FLAIR MR image.
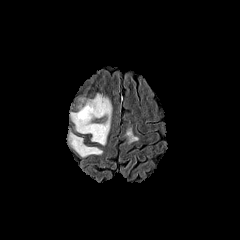
T1-weighted MR.
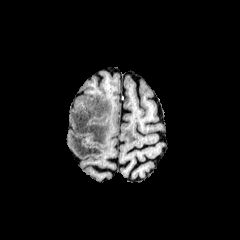
Post-contrast T1-weighted magnetic resonance.
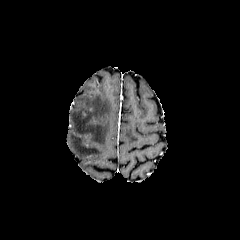
T2-weighted MR.
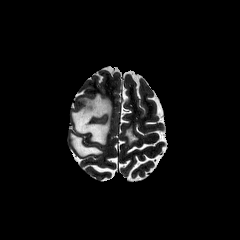
Head; Image size 240x240
Edema at x1=69 y1=93 x2=112 y2=145, x1=66 y1=130 x2=102 y2=156.